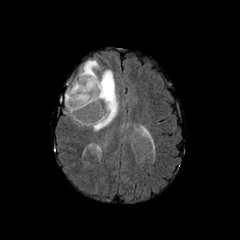
FLAIR MR.
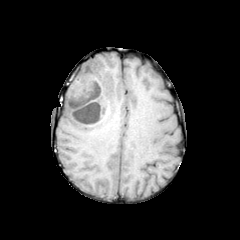
T1-weighted MRI.
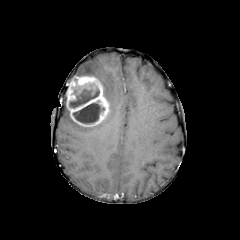
Same slice, post-contrast T1-weighted MR.
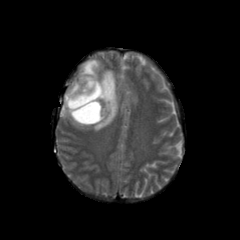
T2-weighted MRI.
Image size 240x240
The enhancing tumor appears at bbox=[66, 76, 108, 126]. 2 non-enhancing tumor core regions appear at bbox=[69, 86, 99, 108]; bbox=[72, 102, 104, 123]. The edema is bounded by bbox=[78, 60, 118, 131].